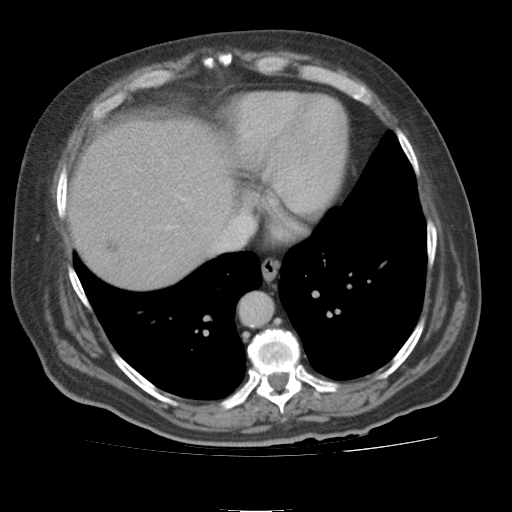 Image size 512x512, CT slice, Abdomen
{"liver": ["(70, 111, 245, 291)"], "hepatic_lesion": ["(108, 243, 119, 254)"]}